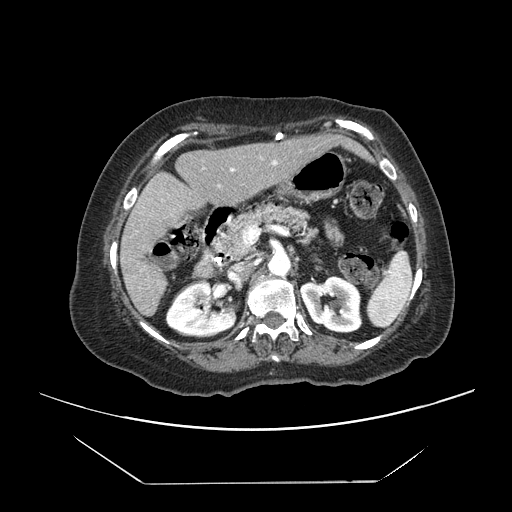
CT slice. Liver. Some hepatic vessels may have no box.
Hepatic vessel = left=231, top=168, right=233, bottom=170; left=243, top=225, right=258, bottom=244.